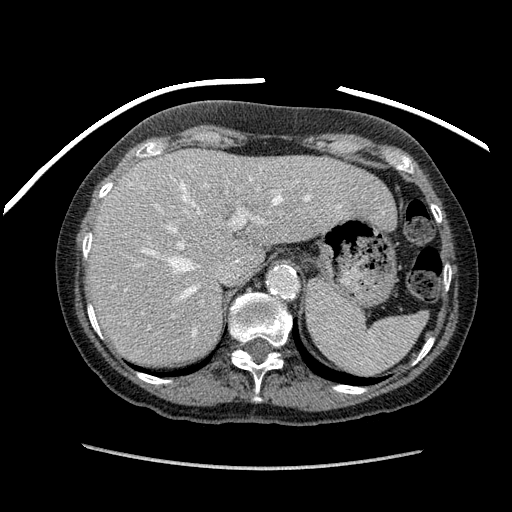

Image size 512x512. Abdomen. CT scan slice.
Liver at [89,149,395,365].